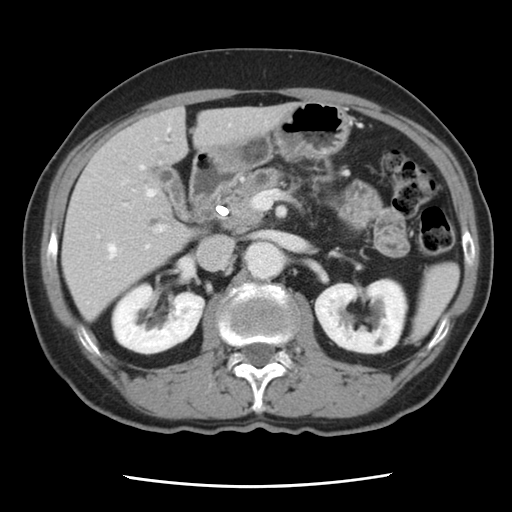 CT image
pancreatic tumor: (221,201,262,234) | pancreas: (227,168,283,217)